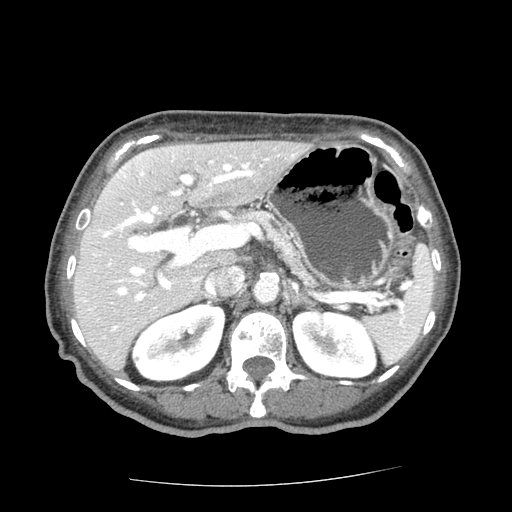
CT
pancreas:
  - (241,209,318,286)